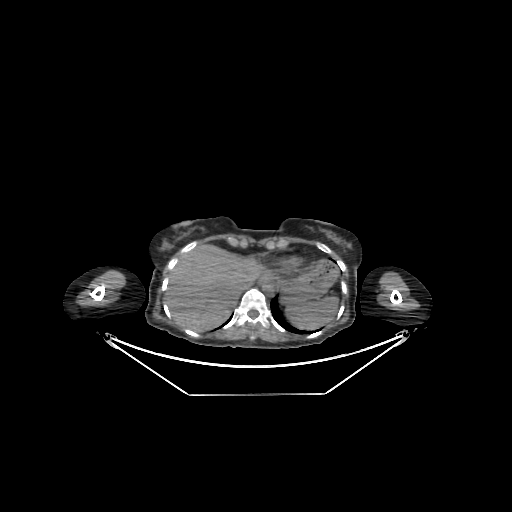

512x512 px. Computed tomography. Liver.
The liver is bounded by 165, 245, 268, 331.